240x240 | Brain
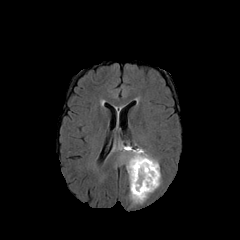
FLAIR MR.
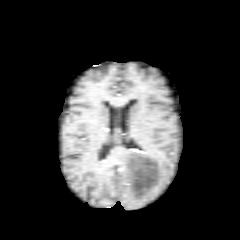
T1-weighted magnetic resonance of the same slice.
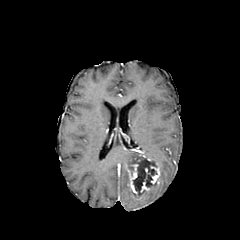
Post-contrast T1-weighted MRI.
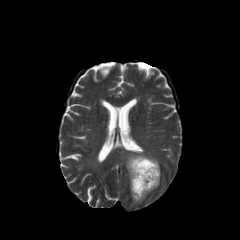
T2-weighted MR.
Enhancing tumor: bounding box bbox(130, 163, 138, 194); bbox(150, 165, 159, 184); bbox(140, 177, 151, 192).
Edema: bounding box bbox(118, 140, 160, 203).
Non-enhancing tumor core: bounding box bbox(127, 155, 156, 198).